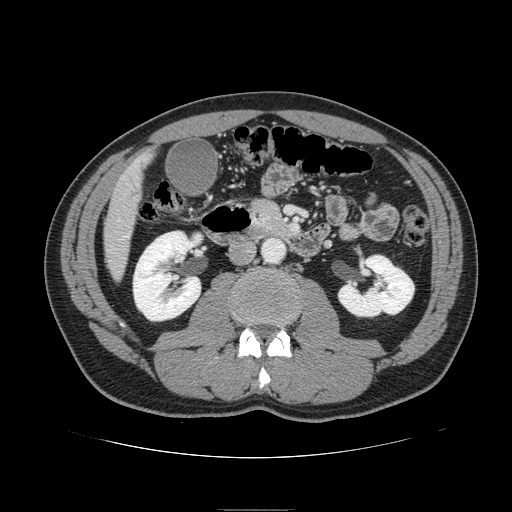 CT

The pancreas is bounded by region(250, 199, 290, 236).